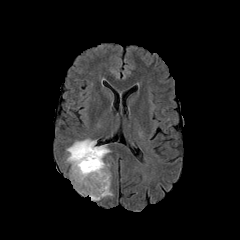
FLAIR MR image.
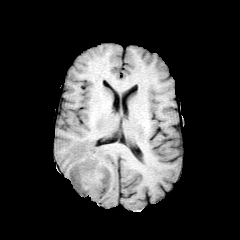
T1-weighted magnetic resonance.
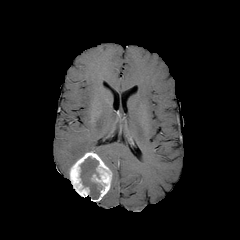
Same slice, post-contrast T1-weighted magnetic resonance.
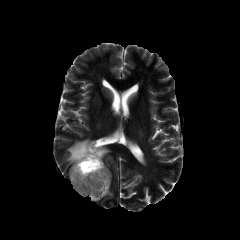
T2-weighted MRI.
The enhancing tumor is bounded by x1=69, y1=150, x2=111, y2=201. The edema is at x1=66, y1=138, x2=110, y2=166. The non-enhancing tumor core is bounded by x1=80, y1=157, x2=99, y2=198.